MRI | Slice index 26 | Hippocampus 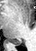 Posterior hippocampus — (x1=8, y1=39, x2=21, y2=45).